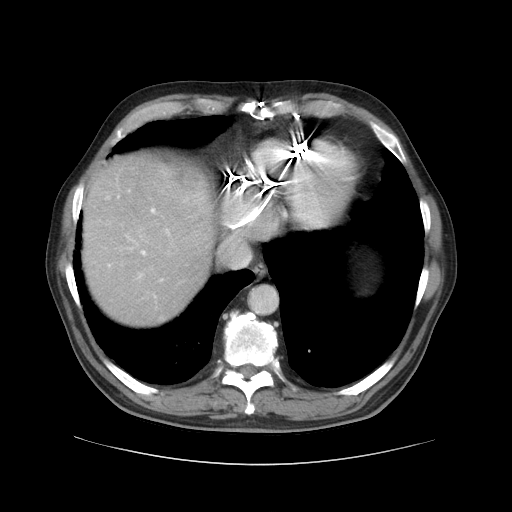 512x512 px; CT; Abdomen

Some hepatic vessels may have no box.
3 hepatic vessel regions are bounded by [x1=141, y1=250, x2=146, y2=254], [x1=150, y1=208, x2=155, y2=212], [x1=166, y1=229, x2=168, y2=233]. The liver tumor is bounded by [x1=171, y1=167, x2=197, y2=192].